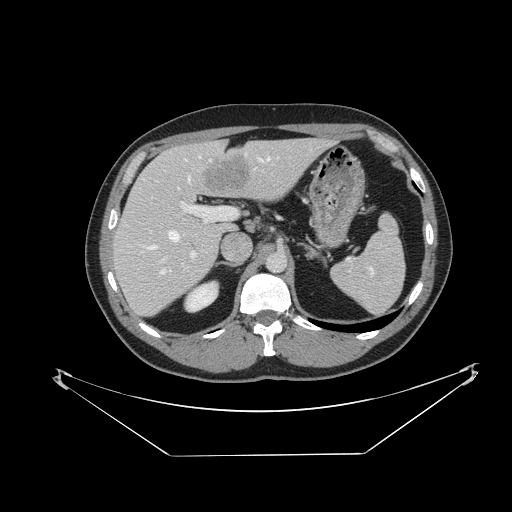 Abdomen; CT
<segmentation>
  <spleen>331:213:404:314</spleen>
</segmentation>